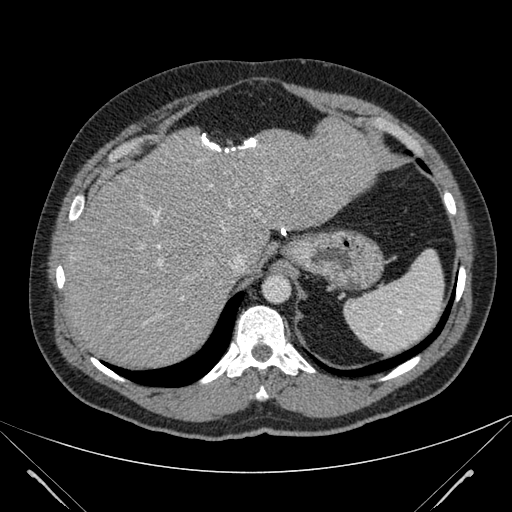
CT image
The liver is located at [63,116,380,368].